Image width 350 mm, Computed tomography
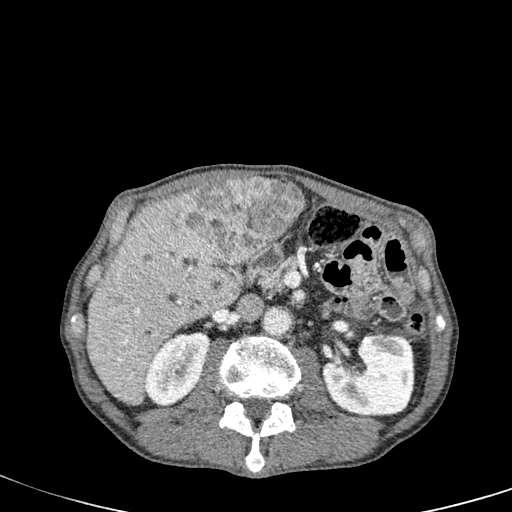

<segmentation>
  <liver>(87, 191, 239, 405)</liver>
  <focal_liver_lesion>(187, 177, 304, 263)</focal_liver_lesion>
  <kidney>(323, 336, 413, 414), (144, 333, 208, 405)</kidney>
</segmentation>